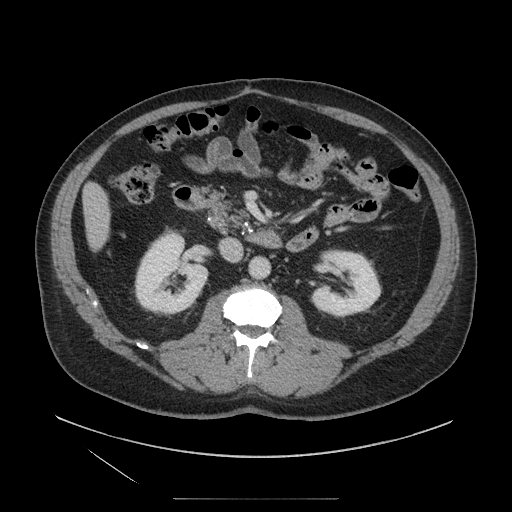
512x512; CT scan slice

pancreas: x1=196 y1=185 x2=249 y2=233